MRI | 36x50 | Medial temporal lobe
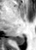 Posterior hippocampus: bounding box 13,35,24,44.